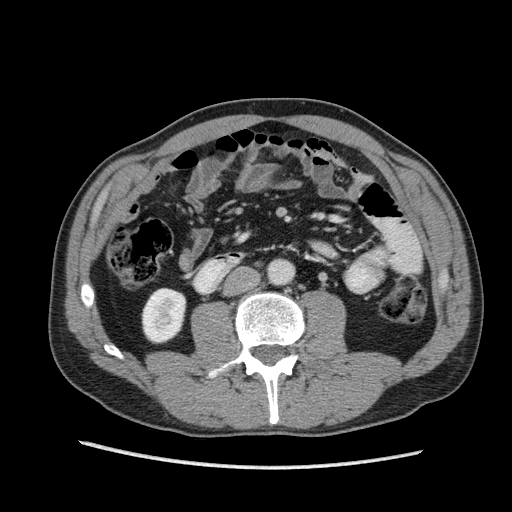
CT scan slice
Kidney: bounding box bbox=[143, 289, 184, 341].